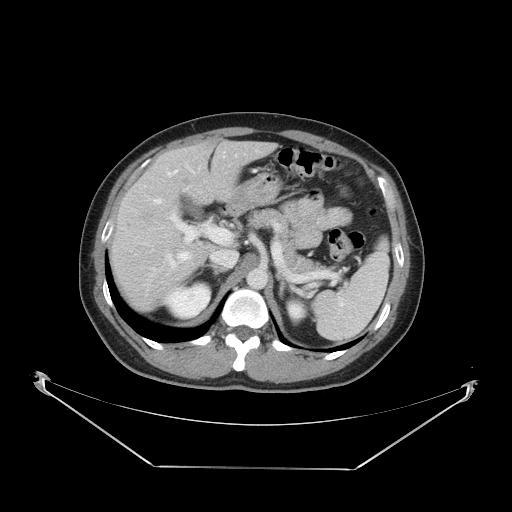

Abdomen | Computed tomography
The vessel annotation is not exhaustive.
{
  "hepatic_vessel": [
    "<bbox>171, 215, 184, 231</bbox>",
    "<bbox>170, 259, 173, 265</bbox>",
    "<bbox>155, 200, 159, 201</bbox>",
    "<bbox>179, 252, 191, 258</bbox>"
  ]
}